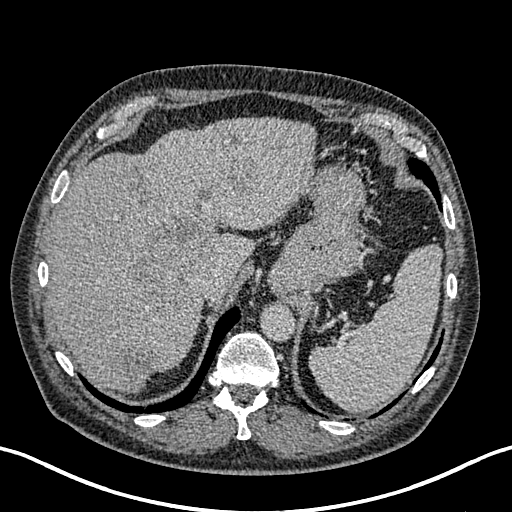
Liver. 512x512 px. CT slice. {
  "liver": [
    "184 269 194 281",
    "50 117 315 390"
  ],
  "liver_lesion": [
    "118 341 163 378",
    "130 215 211 311",
    "224 156 259 189",
    "195 185 214 203"
  ]
}